CT slice. 512x512 px. 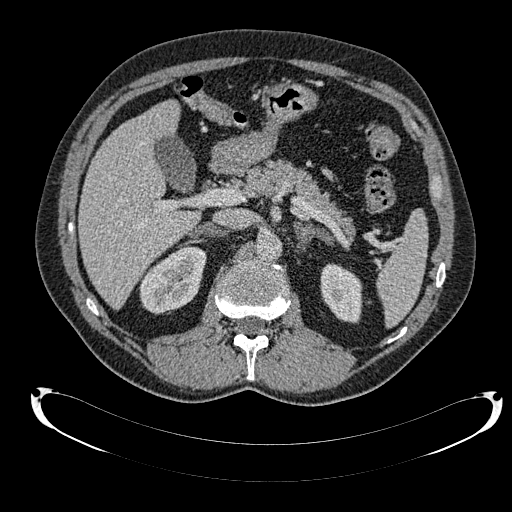 Kidney: bounding box [140, 247, 205, 313], [321, 265, 361, 321].
Liver: bounding box [79, 101, 199, 307].